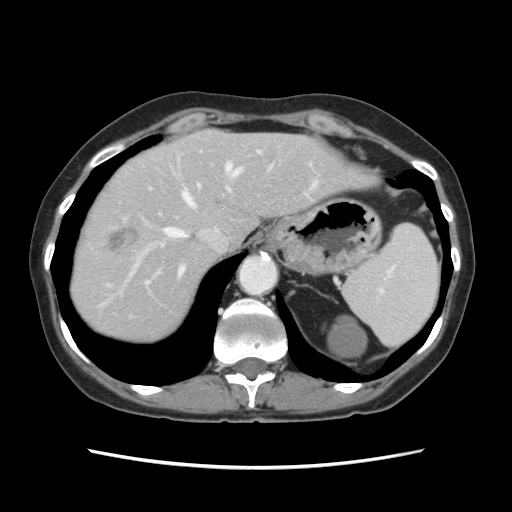
CT scan slice; Abdomen
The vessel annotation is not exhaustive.
The liver tumor appears at l=110, t=228, r=138, b=249. 7 hepatic vessel regions are located at l=226, t=164, r=239, b=176; l=257, t=150, r=260, b=153; l=145, t=282, r=148, b=284; l=163, t=228, r=184, b=237; l=197, t=184, r=199, b=187; l=182, t=189, r=192, b=205; l=226, t=187, r=228, b=189.